Slice index 238 | Abdomen | CT image 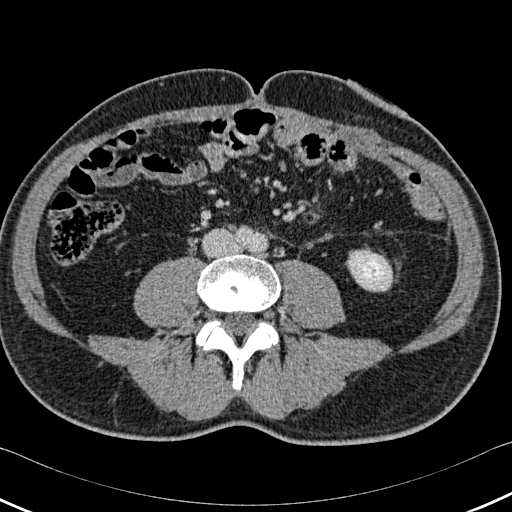
Bone at 196 321 278 390, 197 254 280 311.
Kidney at 348 250 391 290.